T2-weighted magnetic resonance.
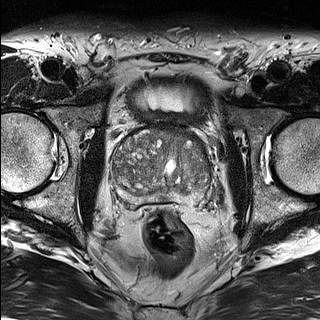
ADC magnetic resonance.
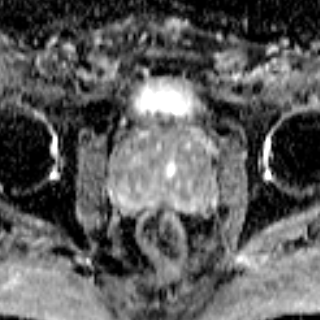
The prostate transition zone is bounded by <bbox>112, 130, 208, 194</bbox>. The prostate peripheral zone lies within <bbox>118, 182, 208, 204</bbox>.